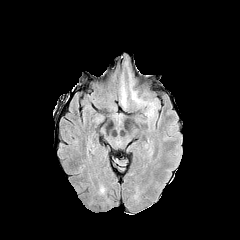
FLAIR MR.
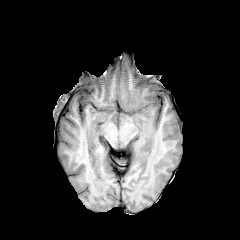
T1-weighted MRI.
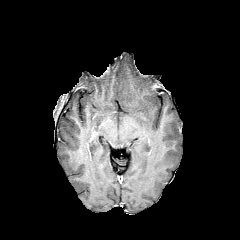
Post-contrast T1-weighted MR image.
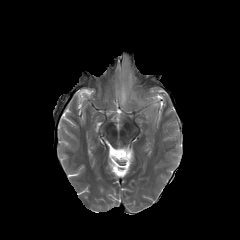
T2-weighted MR image.
The edema lies within rect(119, 69, 159, 123).